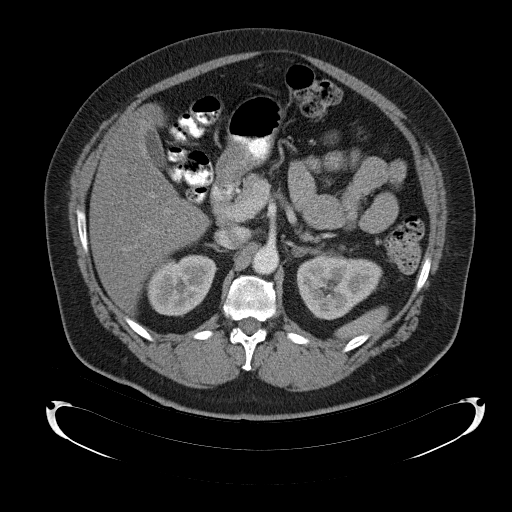
CT slice
The spleen is located at x1=337, y1=309, x2=386, y2=338.